FLAIR MR image.
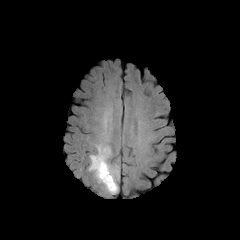
T1-weighted magnetic resonance.
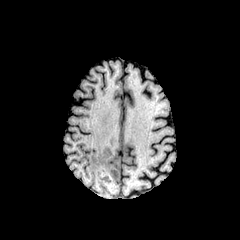
Post-contrast T1-weighted magnetic resonance.
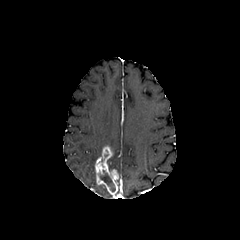
T2-weighted magnetic resonance.
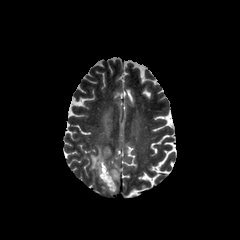
Brain. 240x240.
edema: [88, 107, 112, 171] | non-enhancing tumor core: [99, 169, 115, 192] | enhancing tumor: [93, 145, 119, 195]